Slice 63 of 134. Image size 512x512. Abdomen. CT slice.

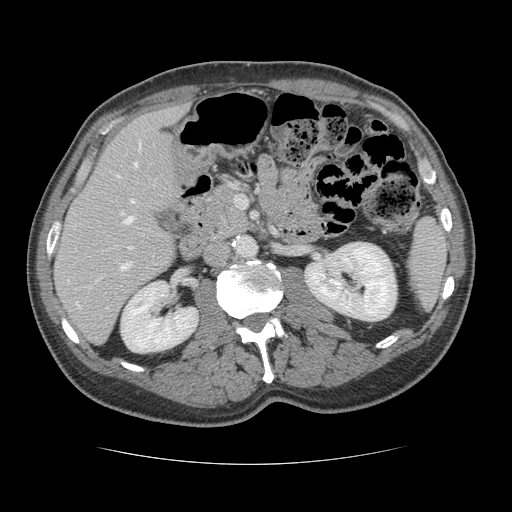
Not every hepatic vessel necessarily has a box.
11 hepatic vessel regions appear at bbox=[121, 261, 131, 268]; bbox=[130, 199, 134, 202]; bbox=[125, 216, 132, 222]; bbox=[153, 183, 154, 185]; bbox=[134, 162, 136, 166]; bbox=[139, 142, 140, 148]; bbox=[96, 278, 99, 280]; bbox=[117, 175, 119, 177]; bbox=[76, 302, 80, 307]; bbox=[121, 212, 123, 214]; bbox=[129, 246, 132, 248].